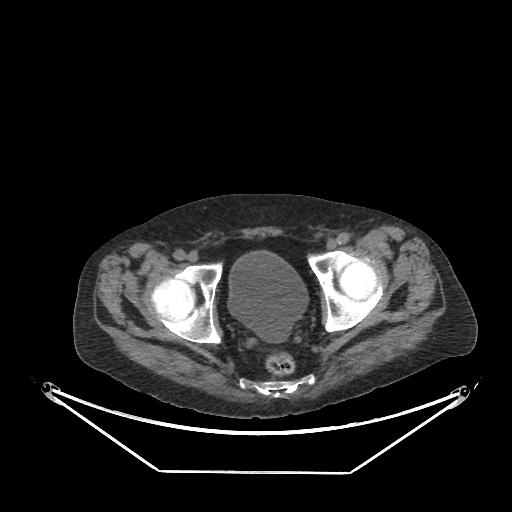
Image size 512x512. CT image.

Urinary bladder — 227:250:308:342.